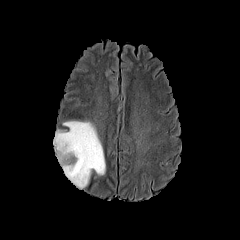
FLAIR magnetic resonance.
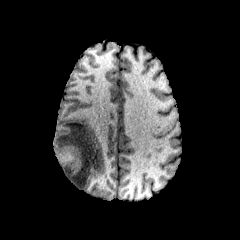
T1-weighted magnetic resonance.
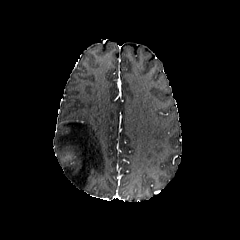
Post-contrast T1-weighted MR image of the same slice.
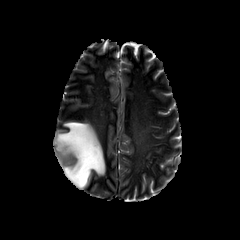
T2-weighted MR image.
Head.
The edema is located at box(53, 121, 106, 189). The non-enhancing tumor core is bounded by box(58, 151, 75, 167).